512x512; Slice 382/816; CT
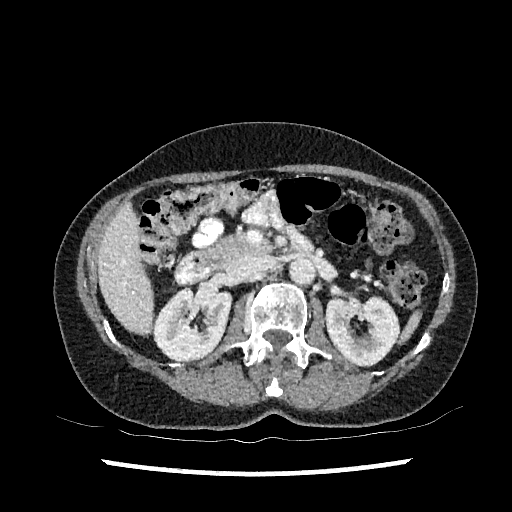 Segmented structures:
* liver: (x1=99, y1=203, x2=152, y2=334)
* kidney: (x1=154, y1=281, x2=230, y2=360), (x1=326, y1=298, x2=398, y2=365)